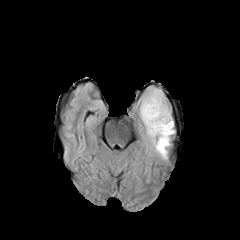
FLAIR MRI.
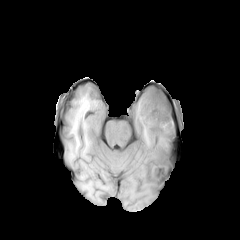
Same slice, T1-weighted MR.
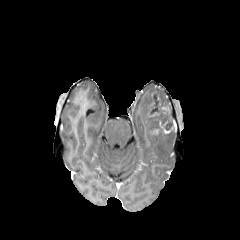
Post-contrast T1-weighted MRI.
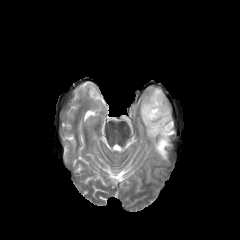
T2-weighted magnetic resonance of the same slice.
Head
edema: <bbox>137, 85, 175, 161</bbox> | non-enhancing tumor core: <bbox>145, 86, 175, 135</bbox>